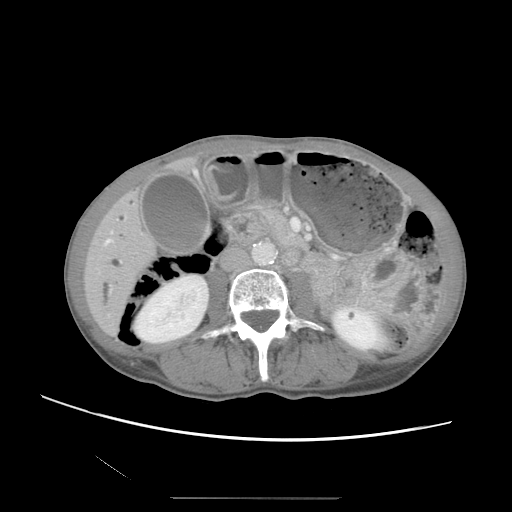 CT image
pancreas:
  - {"x1": 266, "y1": 211, "x2": 305, "y2": 248}